FLAIR magnetic resonance.
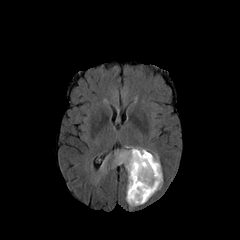
T1-weighted magnetic resonance.
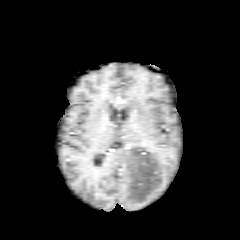
Post-contrast T1-weighted magnetic resonance.
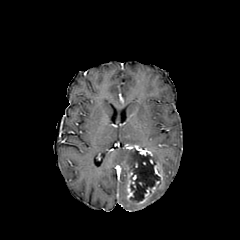
T2-weighted magnetic resonance.
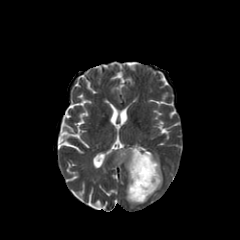
240x240; Brain
{"enhancing_tumor": ["(x1=129, y1=170, x2=136, y2=188)", "(x1=127, y1=184, x2=134, y2=198)", "(x1=125, y1=144, x2=152, y2=156)", "(x1=139, y1=163, x2=162, y2=202)"], "edema": ["(x1=100, y1=154, x2=109, y2=169)", "(x1=113, y1=149, x2=162, y2=207)", "(x1=152, y1=151, x2=162, y2=177)"], "non-enhancing_tumor_core": ["(x1=127, y1=149, x2=160, y2=202)"]}